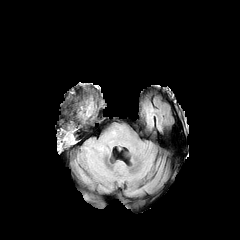
FLAIR MRI.
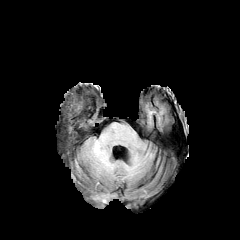
T1-weighted MR of the same slice.
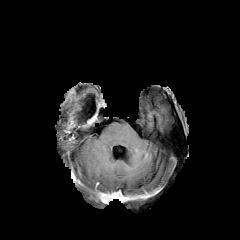
Post-contrast T1-weighted MR image.
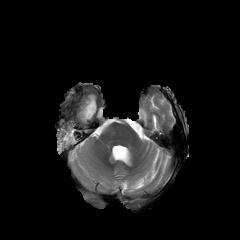
Same slice, T2-weighted magnetic resonance.
Image size 240x240
{"non-enhancing_tumor_core": ["x1=84 y1=104 x2=93 y2=116", "x1=63 y1=124 x2=78 y2=146"], "edema": ["x1=83 y1=146 x2=96 y2=170"]}